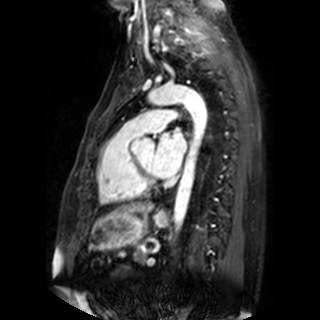

Heart; MR
Left atrium: bounding box (left=153, top=129, right=186, bottom=176).